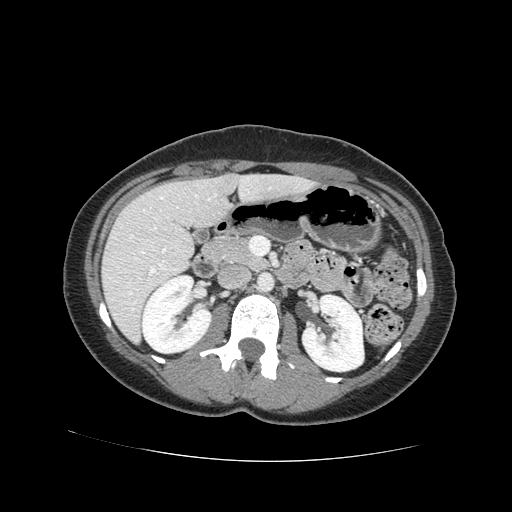 CT slice, Abdomen
The pancreas lies within {"x1": 204, "y1": 235, "x2": 265, "y2": 269}.